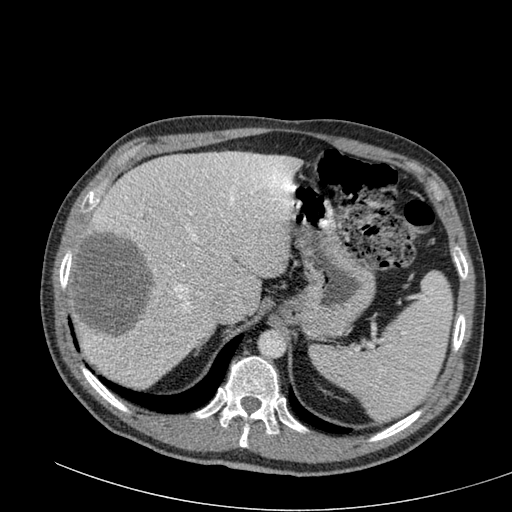
Image size 512x512, CT image, Abdomen

The focal liver lesion appears at box(69, 232, 151, 335). 2 liver regions appear at box(75, 151, 299, 386); box(324, 217, 335, 229).